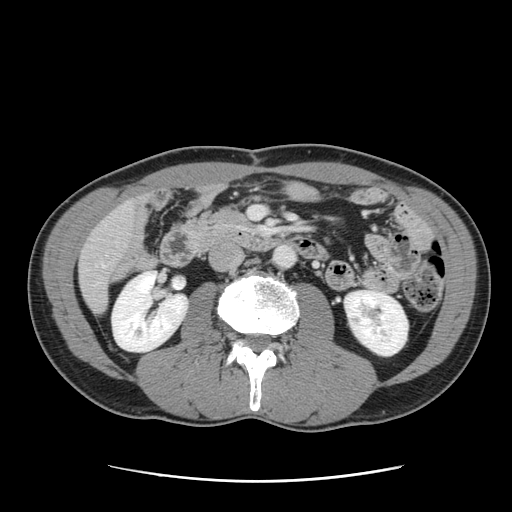
CT
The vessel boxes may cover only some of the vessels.
Hepatic vessel — (x1=102, y1=264, x2=103, y2=266).